Slice 83/155; Brain; Image size 240x240
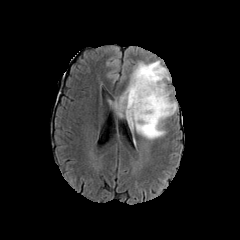
FLAIR MR.
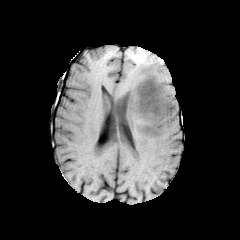
Same slice, T1-weighted MR.
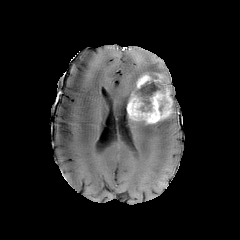
Post-contrast T1-weighted MRI.
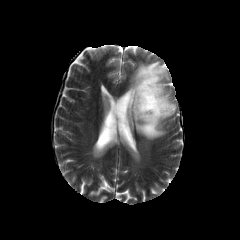
Same slice, T2-weighted magnetic resonance.
The non-enhancing tumor core is bounded by box(137, 75, 159, 111). 2 enhancing tumor regions are located at box(136, 73, 151, 88); box(127, 89, 173, 124). The edema appears at box(109, 60, 177, 140).